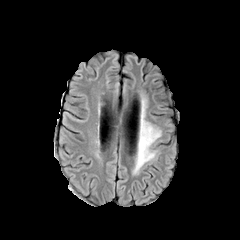
FLAIR MR.
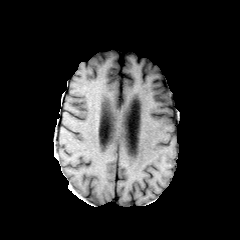
T1-weighted MR of the same slice.
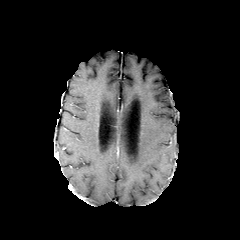
Post-contrast T1-weighted magnetic resonance of the same slice.
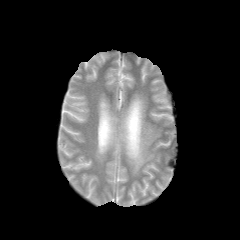
Same slice, T2-weighted MRI.
240x240.
{"edema": ["left=134, top=98, right=161, bottom=173"]}